Field of view 240x240 mm; Slice 80/155; Head
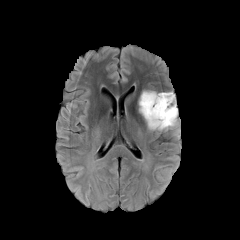
FLAIR MRI.
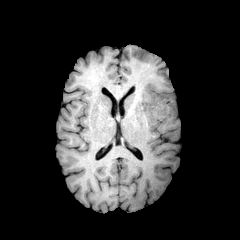
T1-weighted MR image.
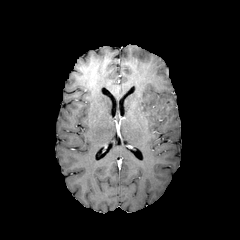
Post-contrast T1-weighted MR image.
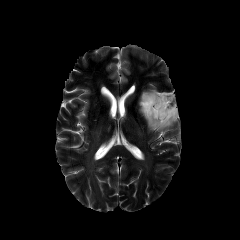
T2-weighted MR.
Non-enhancing tumor core = (x1=145, y1=95, x2=175, y2=125).
Edema = (x1=138, y1=90, x2=178, y2=133).